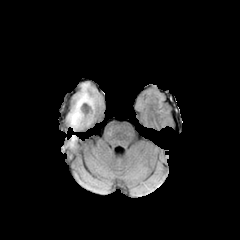
FLAIR MRI.
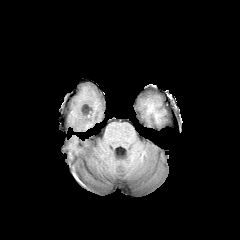
T1-weighted MR.
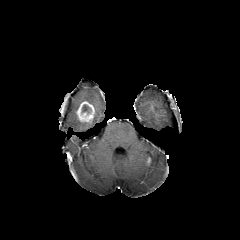
Same slice, post-contrast T1-weighted MRI.
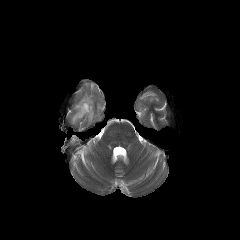
T2-weighted MRI.
enhancing_tumor:
  - 76:100:93:121
edema:
  - 68:83:93:127
non-enhancing_tumor_core:
  - 82:103:94:114